512x512 px, Slice 476 of 836, Computed tomography, Liver 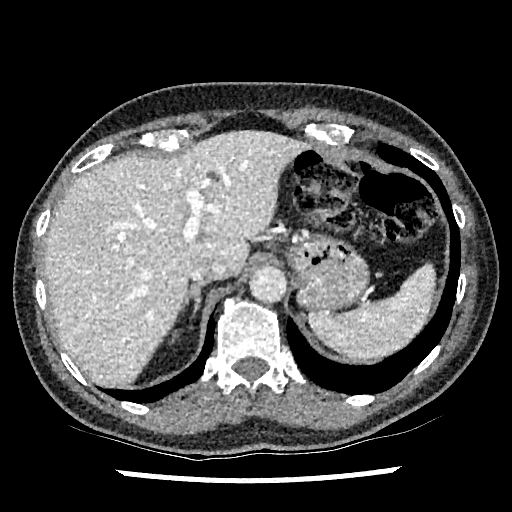
Liver lesion at (x1=207, y1=171, x2=218, y2=181).
Liver at (x1=44, y1=131, x2=305, y2=385).